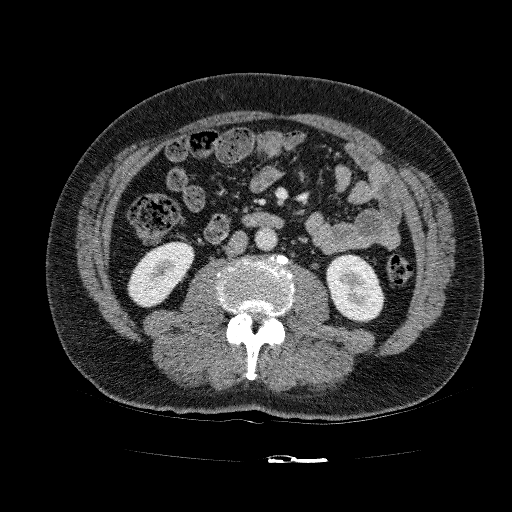 CT image

2 kidney regions appear at 327, 255, 383, 320; 128, 242, 193, 306.